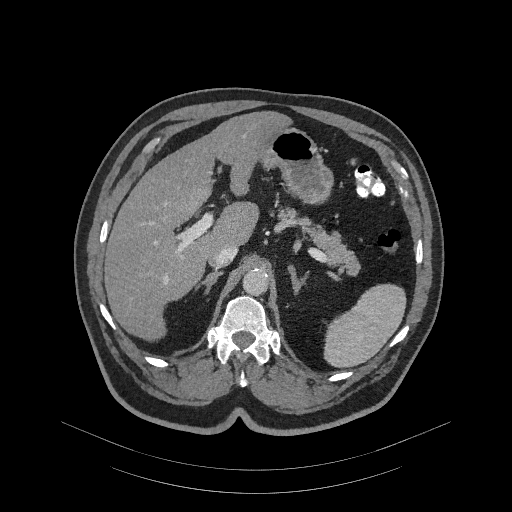

Abdomen | 512x512 | CT scan slice
The pancreas is at <bbox>275, 206, 359, 275</bbox>.